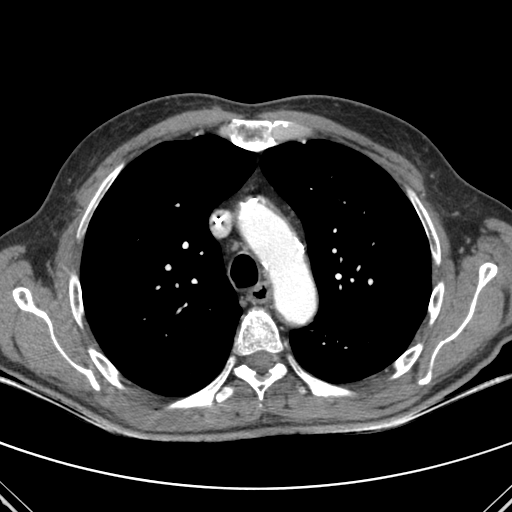 Image size 512x512 | CT scan slice

Annotated regions:
* bone: (left=80, top=164, right=122, bottom=229), (left=418, top=371, right=431, bottom=384), (left=236, top=308, right=282, bottom=355), (left=392, top=344, right=422, bottom=378), (left=408, top=190, right=440, bottom=264), (left=88, top=348, right=123, bottom=388), (left=168, top=357, right=234, bottom=408), (left=69, top=274, right=83, bottom=326), (left=234, top=363, right=286, bottom=400), (left=430, top=262, right=497, bottom=365), (left=290, top=361, right=351, bottom=396), (left=12, top=287, right=99, bottom=390), (left=428, top=282, right=444, bottom=323), (left=227, top=119, right=290, bottom=151)
* lung: (left=80, top=135, right=256, bottom=395), (left=260, top=140, right=431, bottom=383)